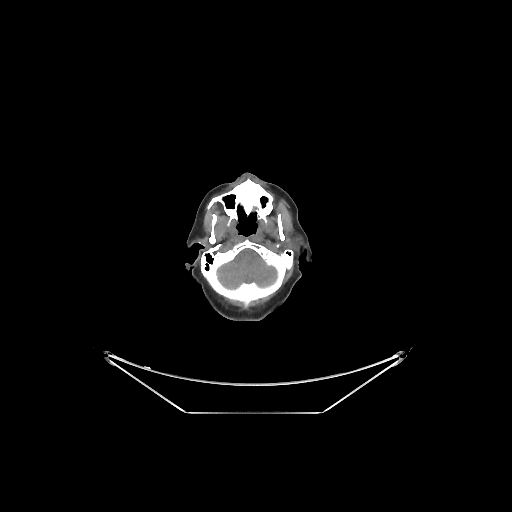

Computed tomography; Head

* brain: <box>217,248,277,289</box>